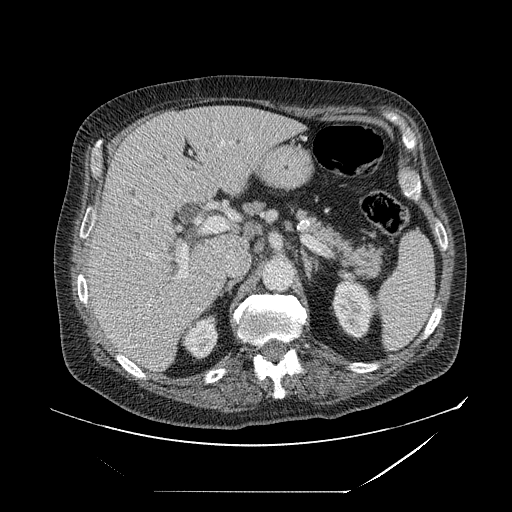

Abdomen, CT scan slice, Image size 512x512

pancreas: region(293, 207, 385, 280)